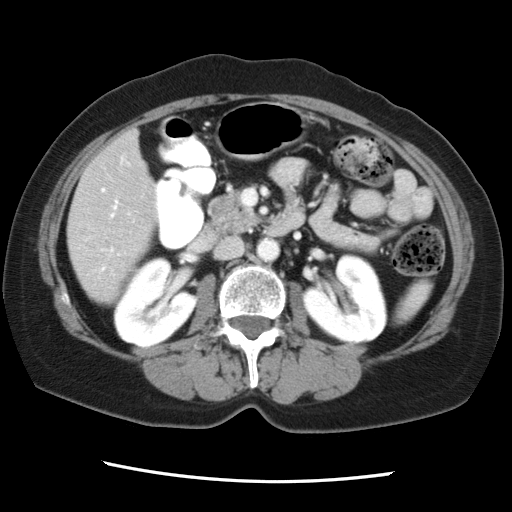

Abdomen, 512x512 px, Computed tomography

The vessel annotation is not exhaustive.
Hepatic vessel: bbox=[94, 264, 104, 272]; bbox=[100, 247, 119, 256]; bbox=[112, 203, 116, 213].